Field of view 341x341 mm; 512x512 px; Abdomen; Computed tomography
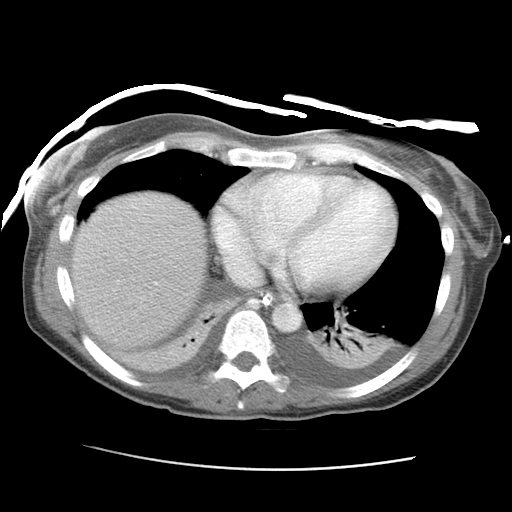 The liver appears at region(71, 193, 205, 348).